Slice 99 of 155 | Head
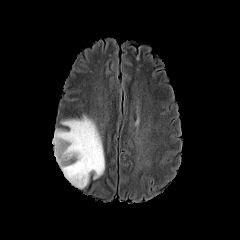
FLAIR MR.
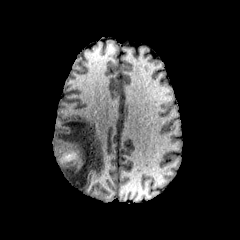
T1-weighted MR.
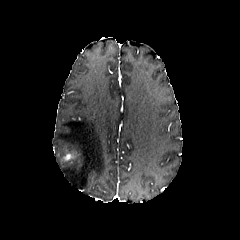
Same slice, post-contrast T1-weighted MR image.
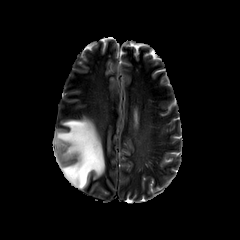
T2-weighted MR image.
Enhancing tumor: bounding box <bbox>62, 150, 77, 161</bbox>.
Non-enhancing tumor core: bounding box <bbox>56, 149, 81, 168</bbox>.
Edema: bounding box <bbox>52, 116, 105, 189</bbox>.